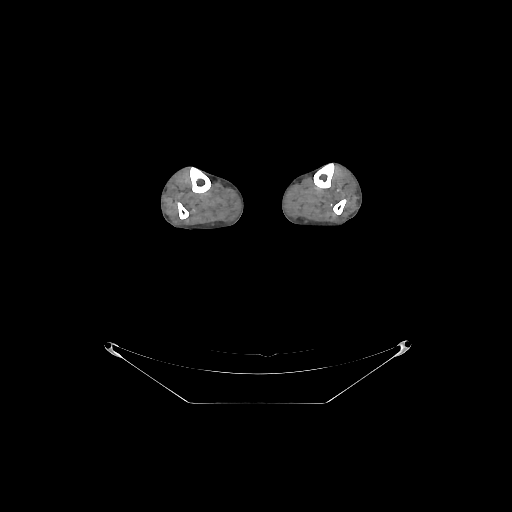

512x512 px | CT scan slice
4 bone regions appear at [314,163,334,188], [190,167,210,193], [177,202,188,219], [333,199,346,214].